Slice 333 of 761 | Field of view 400x400 mm | CT scan slice

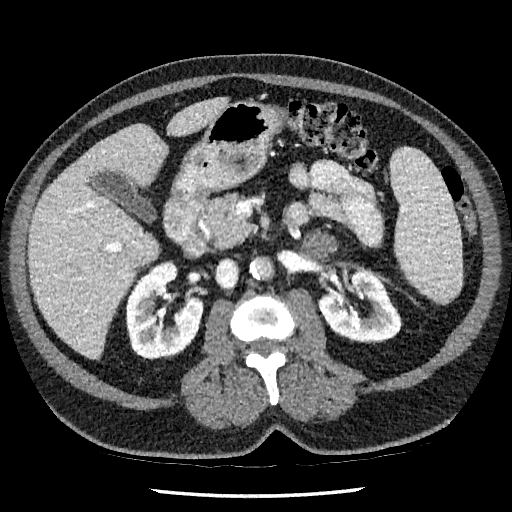
Kidney = (left=319, top=271, right=400, bottom=340), (left=127, top=263, right=202, bottom=357).
Liver = (left=167, top=97, right=227, bottom=136), (left=29, top=124, right=167, bottom=357).